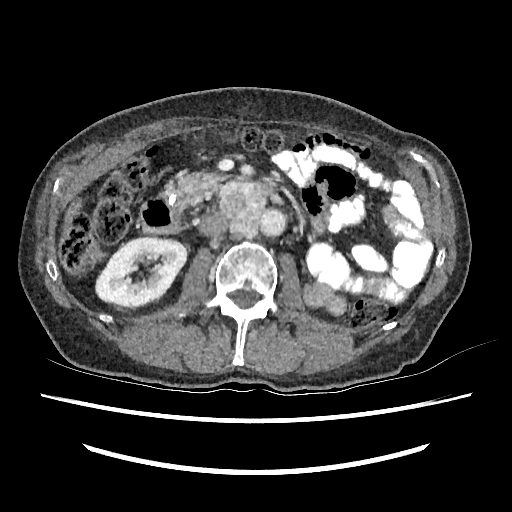

Abdomen | CT image | 512x512 px
The kidney is at rect(96, 238, 186, 306).